CT scan slice, Field of view 400 mm wide, 0.80 mm slice spacing, Slice 88 of 761
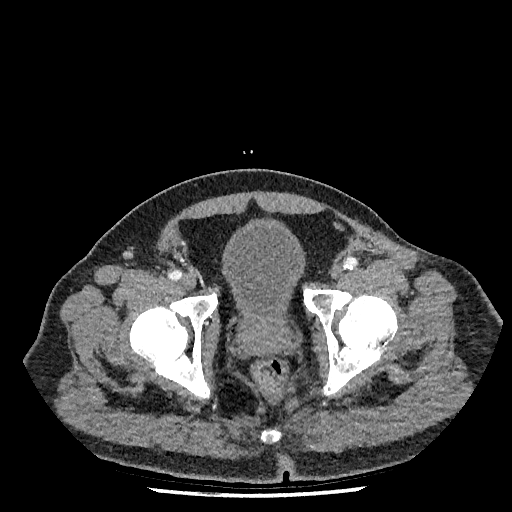 {
  "urinary_bladder": [
    "221 222 305 323"
  ]
}